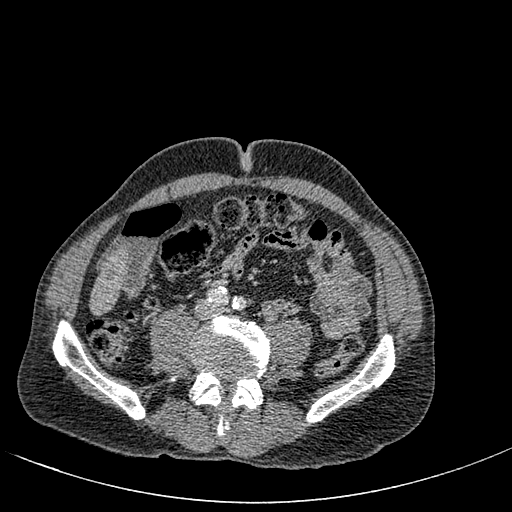

CT slice.

Liver — bbox(91, 250, 127, 313).